MRI 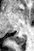

Posterior hippocampus = rect(11, 36, 25, 45).